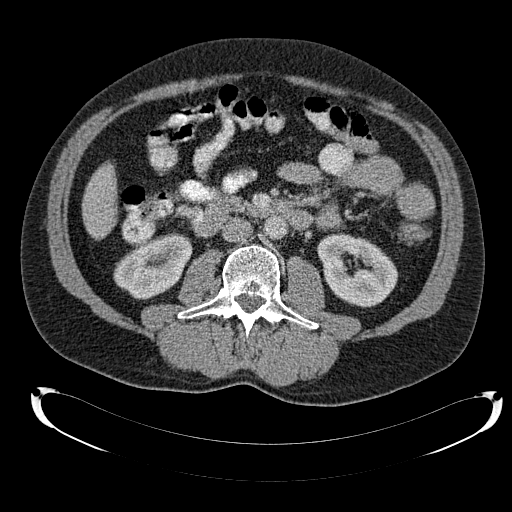
Computed tomography.
Kidney — 318 235 397 306, 114 235 191 298.
Liver — 83 166 115 238.